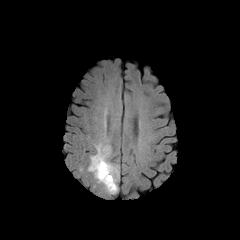
FLAIR MR image.
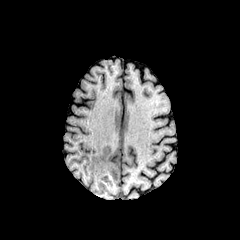
Same slice, T1-weighted magnetic resonance.
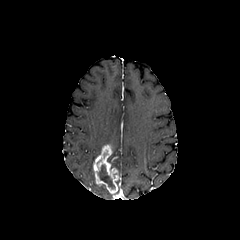
Post-contrast T1-weighted magnetic resonance of the same slice.
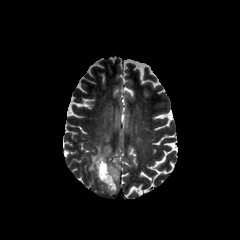
T2-weighted MRI.
Head
Annotated regions:
* enhancing tumor: [91, 144, 119, 193]
* non-enhancing tumor core: [98, 164, 115, 189]
* edema: [87, 107, 111, 171]